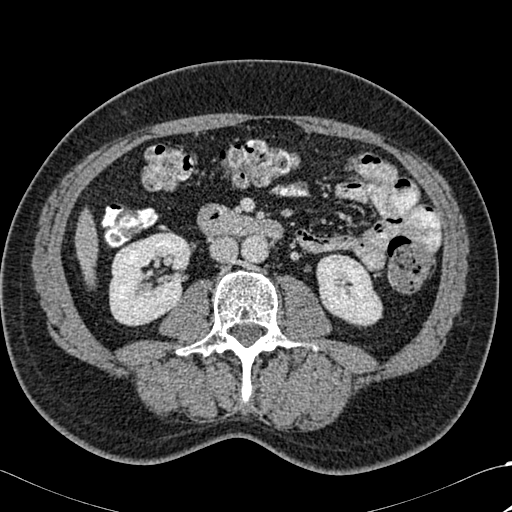

Image size 512x512, CT image
2 kidney regions are located at [110, 233, 189, 324], [317, 255, 381, 324]. The bone is located at [178, 271, 298, 402]. The liver appears at [76, 217, 96, 263].